Field of view 500x500 mm. Slice 33 of 50. CT image. Liver.

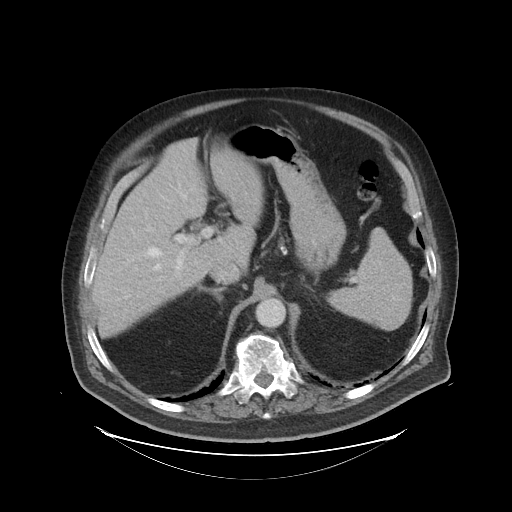
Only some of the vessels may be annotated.
<segmentation>
  <hepatic_vessel>154 265 160 269, 149 249 159 254, 179 192 185 198, 177 252 183 268</hepatic_vessel>
</segmentation>